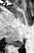

Magnetic resonance

The posterior hippocampus is located at {"x1": 10, "y1": 39, "x2": 23, "y2": 47}.